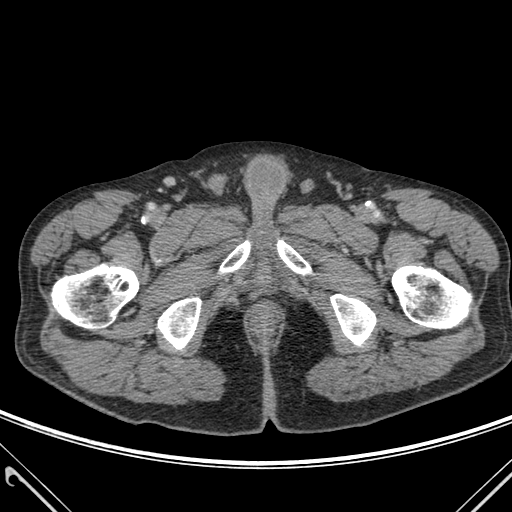

CT.

bone:
  - 392:266:470:328
  - 158:298:201:349
  - 277:240:310:274
  - 51:264:138:328
  - 220:241:250:272
  - 330:294:375:345